Slice 478/565; Field of view 335 mm wide, 1.00 mm slice spacing; CT image 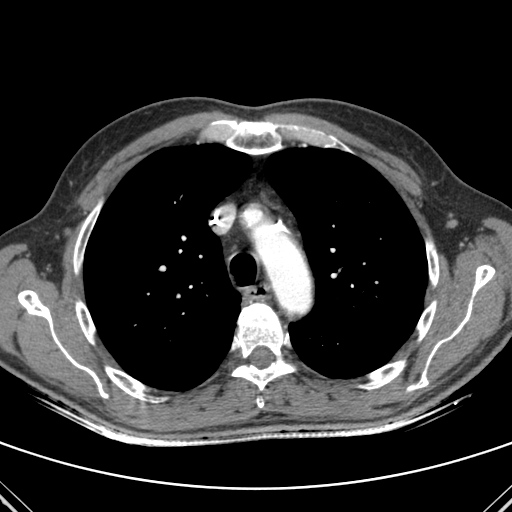

* lung: 83,144,252,390; 266,147,427,378
* bone: 326,137,337,146; 417,301,436,340; 231,303,295,393; 105,366,146,400; 407,265,494,391; 211,120,296,154; 18,290,108,398; 359,360,405,389; 426,241,438,286; 73,201,101,273; 75,300,94,344; 256,397,263,407